Slice index 53.
FLAIR magnetic resonance.
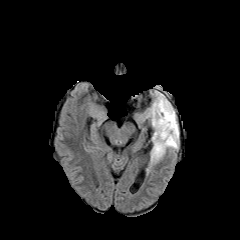
T1-weighted MRI.
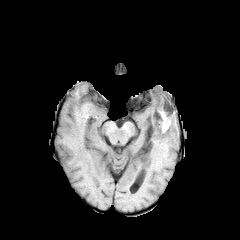
Post-contrast T1-weighted MRI.
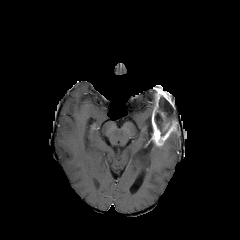
T2-weighted magnetic resonance.
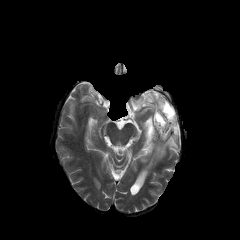
2 non-enhancing tumor core regions appear at 155 97 176 135, 151 87 154 111. 2 edema regions appear at 149 134 179 164, 144 104 151 119. The enhancing tumor is at 151 86 178 146.